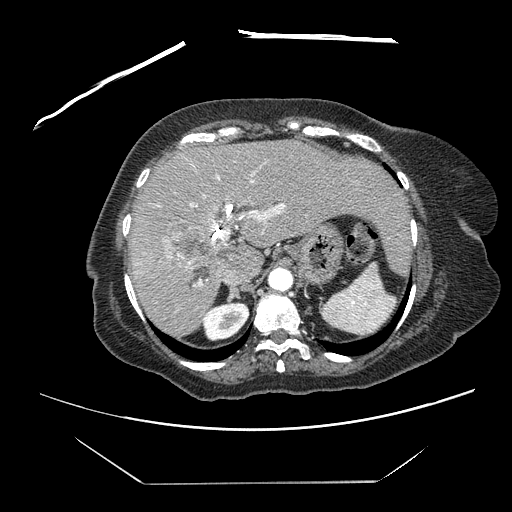

512x512 px, Liver, CT
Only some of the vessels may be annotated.
<segmentation>
  <hepatic_vessel>220,227,229,244; 238,215,243,219; 227,213,231,219; 203,195,205,197; 156,205,159,206; 247,203,284,222; 216,176,219,179; 190,203,196,206; 198,281,201,285</hepatic_vessel>
  <liver_tumor>164,222,220,261</liver_tumor>
</segmentation>